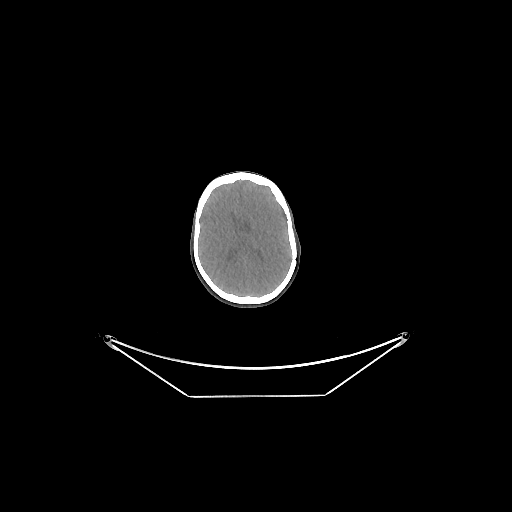
Computed tomography. Brain.

brain: (x1=198, y1=180, x2=291, y2=296)